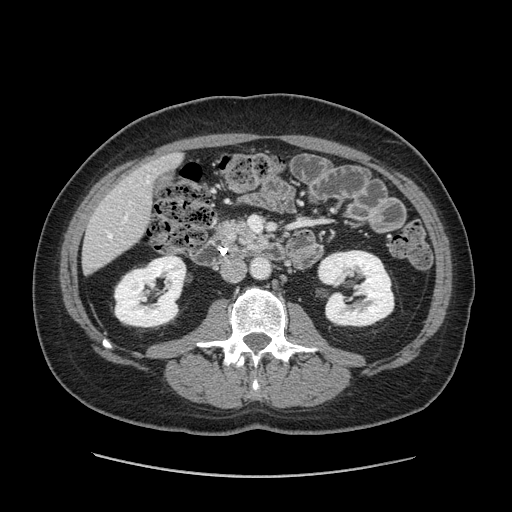

Computed tomography
<segmentation>
  <pancreas>[x1=218, y1=221, x2=263, y2=247]</pancreas>
</segmentation>